CT; Abdomen; 512x512; Image width 321 mm

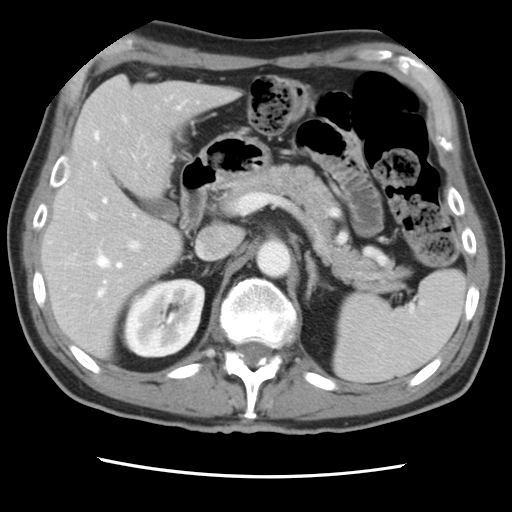
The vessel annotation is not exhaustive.
Hepatic vessel — <box>89,213,95,218</box>, <box>103,280,106,283</box>, <box>97,253,109,266</box>, <box>129,242,138,248</box>, <box>133,213,135,215</box>, <box>64,287,65,288</box>, <box>95,132,98,138</box>, <box>104,199,106,201</box>, <box>98,288,104,296</box>, <box>117,262,122,267</box>, <box>94,162,95,165</box>, <box>177,105,181,108</box>, <box>183,101,186,104</box>.